512x512 px, Abdomen, CT slice

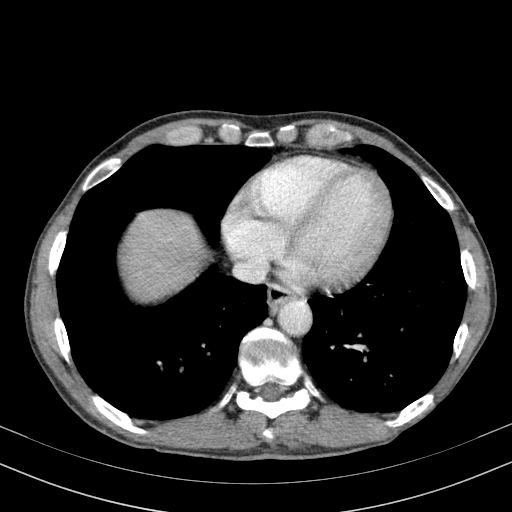
Segmented structures:
• liver: 120, 210, 209, 294